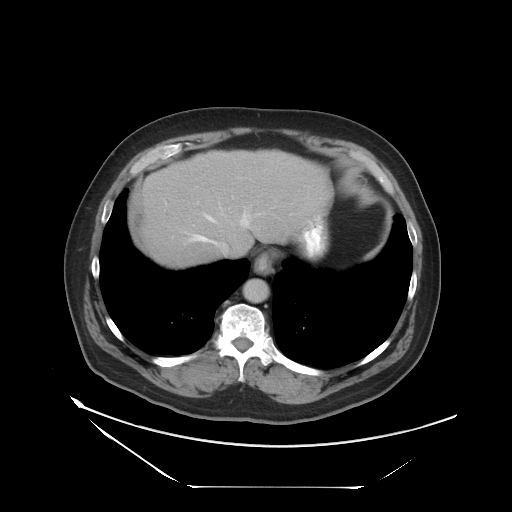
CT scan slice; Liver
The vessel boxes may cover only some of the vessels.
5 hepatic vessel regions are bounded by box=[199, 213, 217, 223]; box=[242, 215, 247, 223]; box=[176, 227, 210, 244]; box=[192, 223, 196, 226]; box=[197, 220, 200, 222].